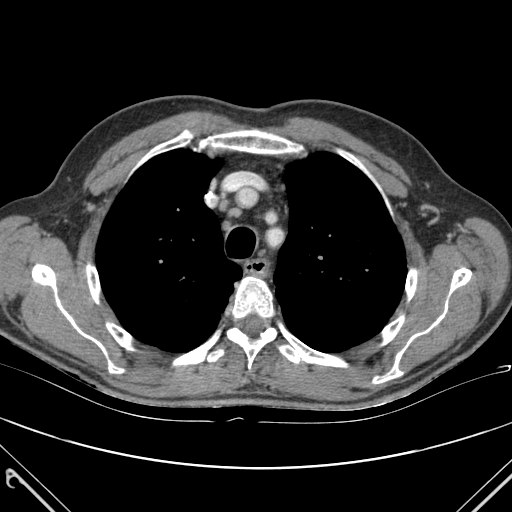

Thorax, CT image
Annotated regions:
- lung: x1=274 y1=152 x2=406 y2=352, x1=96 y1=149 x2=241 y2=351
- bone: x1=233 y1=277 x2=272 y2=317, x1=449 y1=268 x2=471 y2=294, x1=227 y1=328 x2=276 y2=368, x1=106 y1=323 x2=133 y2=350, x1=200 y1=130 x2=301 y2=153, x1=382 y1=316 x2=404 y2=344, x1=339 y1=151 x2=372 y2=178, x1=207 y1=350 x2=223 y2=361, x1=173 y1=334 x2=218 y2=365, x1=32 y1=264 x2=123 y2=373, x1=405 y1=269 x2=416 y2=299, x1=279 y1=324 x2=346 y2=366, x1=86 y1=265 x2=99 y2=303, x1=373 y1=301 x2=447 y2=383, x1=138 y1=130 x2=193 y2=165